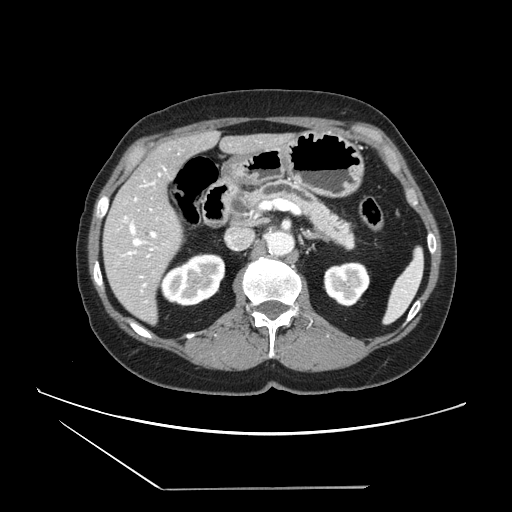 CT image | 512x512 px

{
  "pancreas": [
    "bbox(248, 181, 353, 248)"
  ],
  "pancreatic_tumor": [
    "bbox(245, 195, 257, 207)"
  ]
}